Image width 373 mm. CT slice. Slice 370/771. 512x512 px.

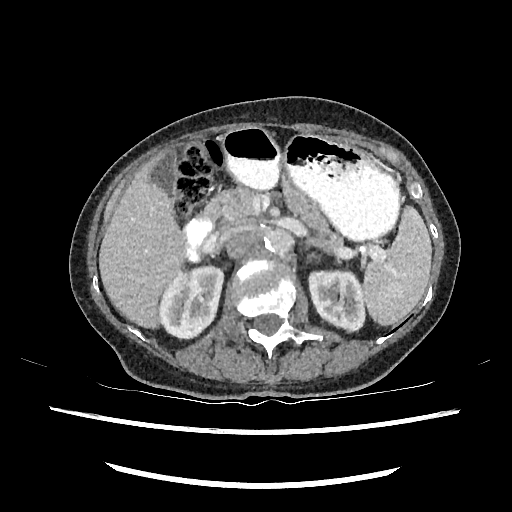

The liver appears at l=100, t=163, r=184, b=328. 2 kidney regions are located at l=310, t=272, r=364, b=329; l=160, t=268, r=222, b=337.